Slice index 317. 512x512. Liver. CT slice.

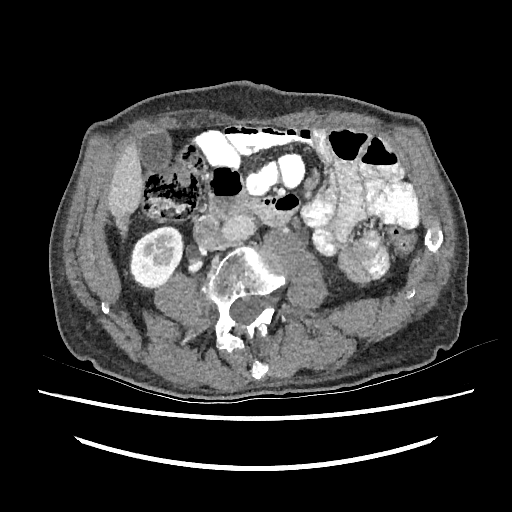

Kidney: (131, 227, 182, 287).
Liver lesion: (119, 211, 129, 231).
Liver: (108, 144, 142, 230).